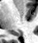
Hippocampus, Magnetic resonance

• posterior hippocampus: box=[15, 33, 20, 35]